Field of view 405x405 mm; Image size 512x512; CT scan slice; Slice index 53

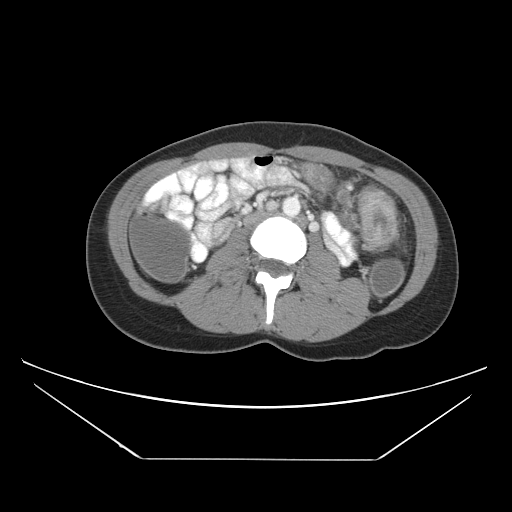

colon_tumor:
  - 357,189,397,253